FLAIR magnetic resonance.
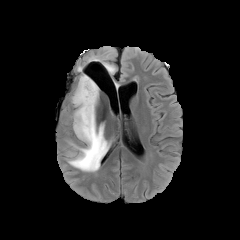
T1-weighted MR image.
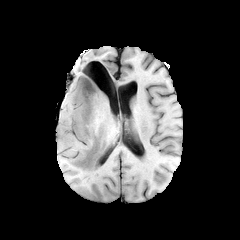
Post-contrast T1-weighted MR.
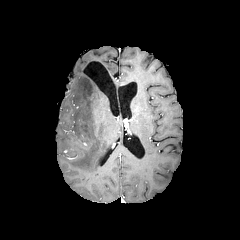
T2-weighted MR.
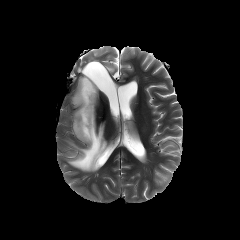
Edema — l=66, t=74, r=110, b=172; l=101, t=60, r=116, b=75.